CT image, Field of view 440x440 mm, Liver, Image size 512x512 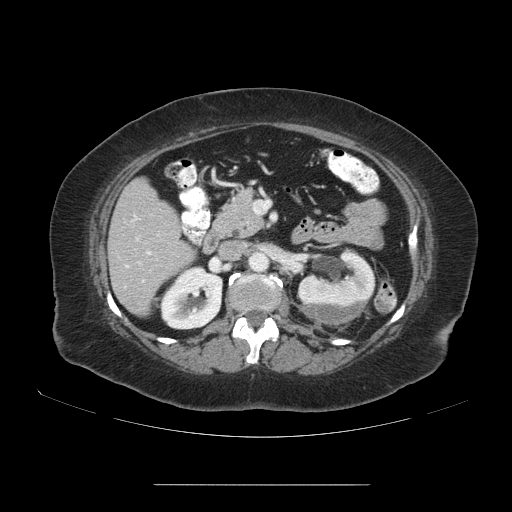 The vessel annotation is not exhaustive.
{
  "hepatic_vessel": [
    "[138,262,139,263]",
    "[146,251,149,253]"
  ]
}